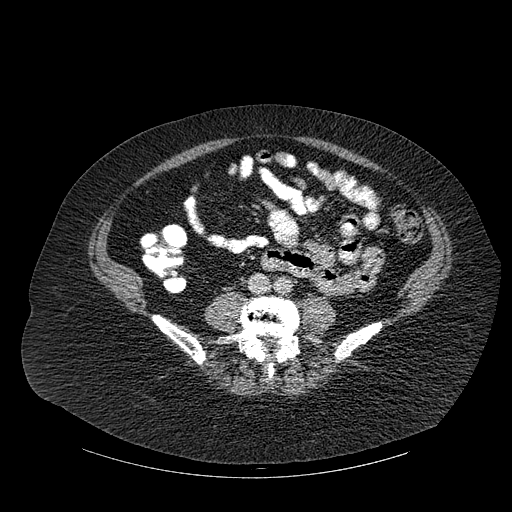
512x512. CT image. 3 bone regions appear at <bbox>335, 322, 381, 359</bbox>, <bbox>152, 315, 205, 363</bbox>, <bbox>231, 297, 299, 377</bbox>.